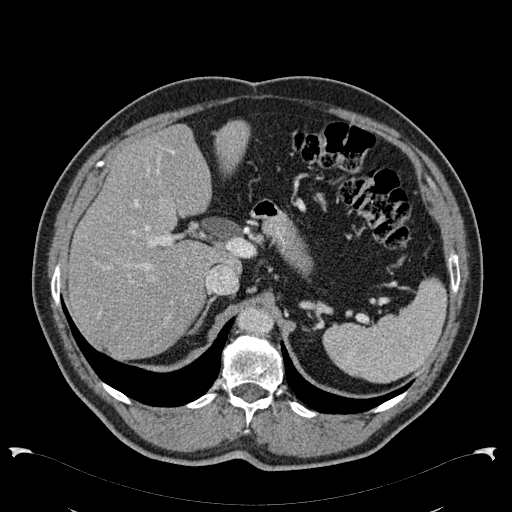

CT slice, Image size 512x512
{"liver_lesion": ["<bbox>155, 198, 175, 216</bbox>"], "liver": ["<bbox>69, 124, 241, 358</bbox>", "<bbox>215, 121, 248, 172</bbox>"]}